Slice 219 of 537, CT slice, 512x512
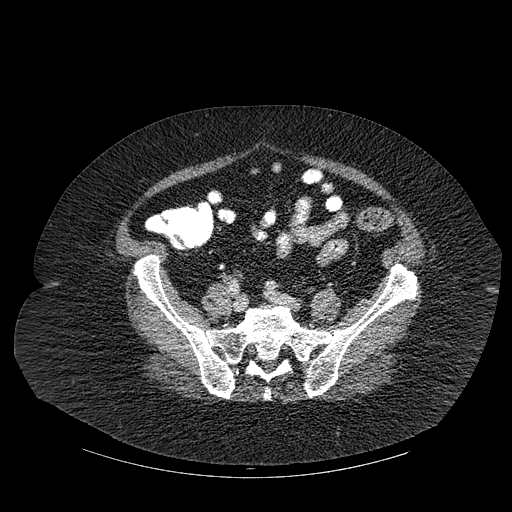
Bone — {"x1": 246, "y1": 360, "x2": 291, "y2": 381}, {"x1": 134, "y1": 255, "x2": 417, "y2": 398}, {"x1": 264, "y1": 388, "x2": 270, "y2": 399}.